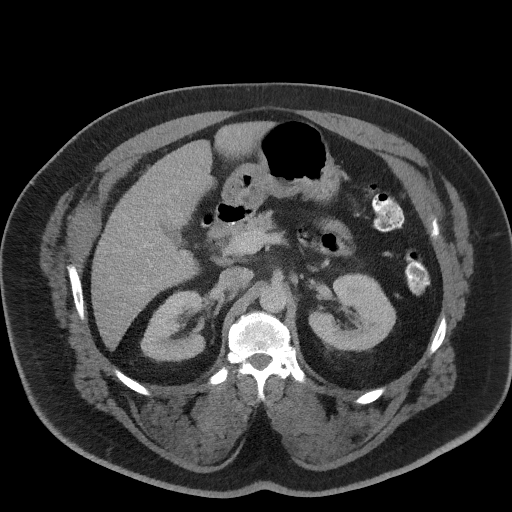

CT image. {"pancreas": ["x1=210 y1=212 x2=273 y2=237"]}